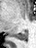 Magnetic resonance; Medial temporal lobe
Posterior hippocampus = bbox=[13, 31, 27, 40].